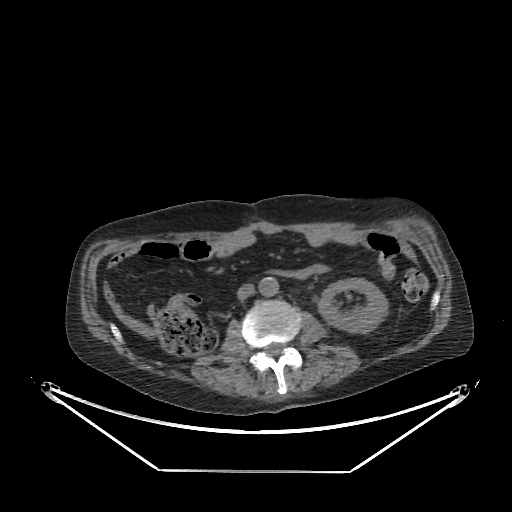 Abdomen | CT
The kidney is bounded by <box>316,278,387,333</box>.